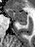

MR; Medial temporal lobe; 35x47
Posterior hippocampus: bounding box <box>17,21,27,24</box>.
Anterior hippocampus: bounding box <box>6,9,26,20</box>.